Abdomen, Computed tomography 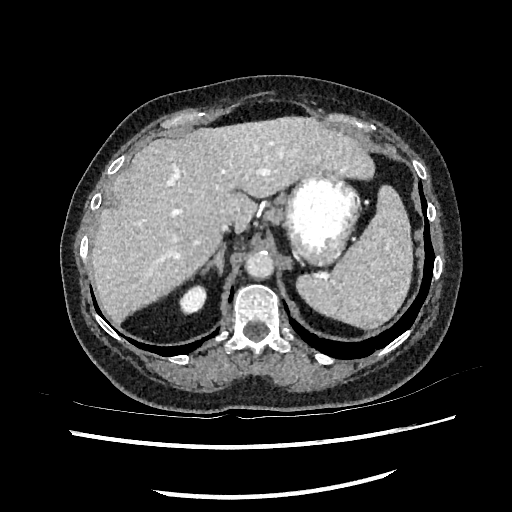 The liver is located at <box>90,117,374,324</box>. The kidney lies within <box>181,287,205,311</box>.